Field of view 240x240 mm. Slice index 85.
FLAIR MR.
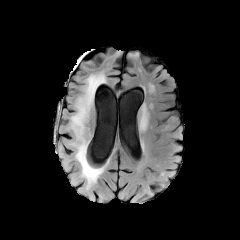
T1-weighted MR image.
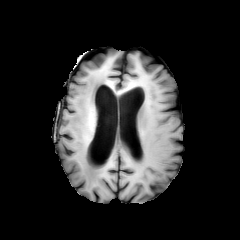
Post-contrast T1-weighted MRI.
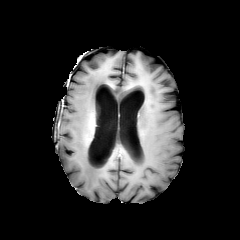
T2-weighted magnetic resonance.
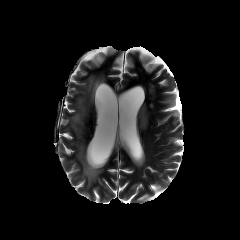
<segmentation>
  <edema><bbox>74, 142, 103, 189</bbox>, <bbox>71, 75, 104, 125</bbox></edema>
</segmentation>